Slice 34 of 42. CT scan slice. 512x512. 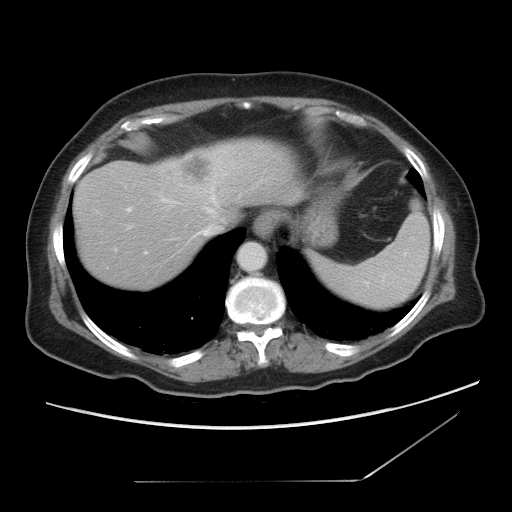 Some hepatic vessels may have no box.
{
  "liver_tumor": [
    "<box>180,152,210,181</box>"
  ],
  "hepatic_vessel": [
    "<box>200,230,205,234</box>",
    "<box>164,199,175,203</box>",
    "<box>217,227,221,231</box>",
    "<box>203,159,226,215</box>"
  ]
}